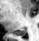

39x41 px; MRI slice; Medial temporal lobe
The posterior hippocampus is at 14,30,25,35.